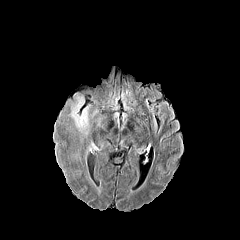
FLAIR MR image.
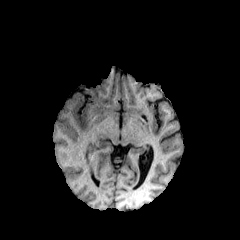
T1-weighted MR of the same slice.
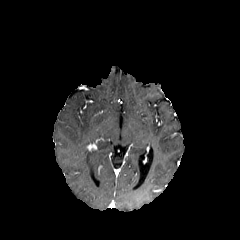
Same slice, post-contrast T1-weighted MR.
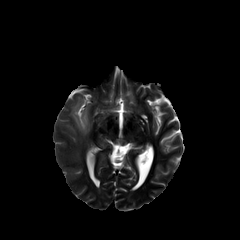
T2-weighted MR.
240x240 px. Head.
Edema at {"x1": 74, "y1": 98, "x2": 88, "y2": 127}.